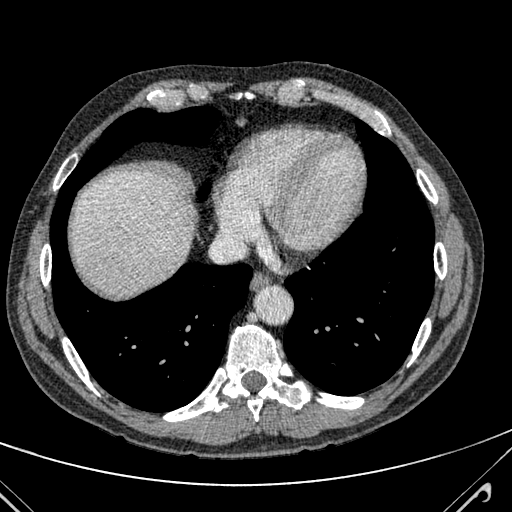
CT
hepatic_lesion:
  - bbox(178, 208, 194, 225)
liver:
  - bbox(71, 169, 196, 293)